Computed tomography.

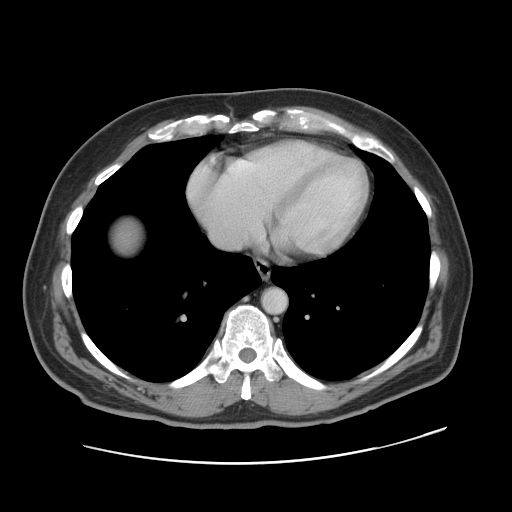

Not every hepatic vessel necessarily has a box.
liver tumor: x1=115 y1=223 x2=140 y2=252